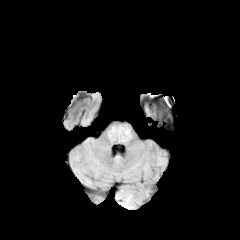
FLAIR MRI.
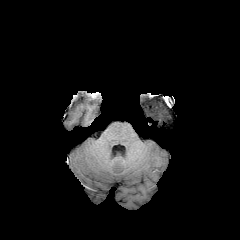
T1-weighted MR.
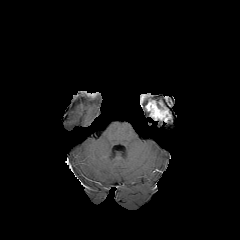
Post-contrast T1-weighted MR image.
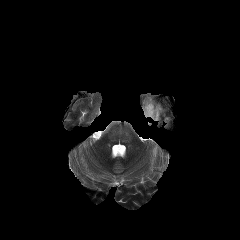
T2-weighted magnetic resonance.
The non-enhancing tumor core lies within (left=150, top=109, right=159, bottom=118).